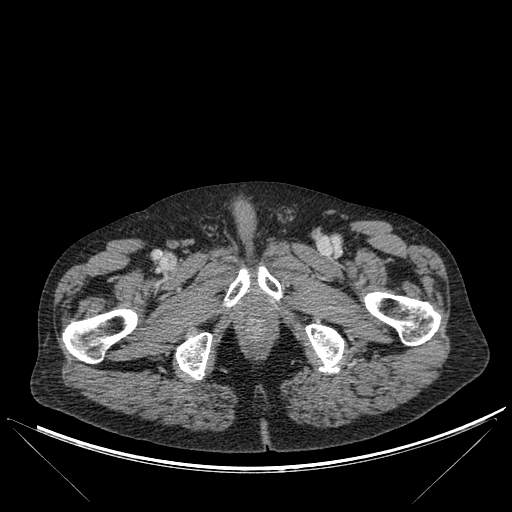

512x512, CT scan slice
bone:
  - 364 292 440 345
  - 258 266 281 299
  - 224 268 250 307
  - 176 332 212 379
  - 62 309 137 363
  - 305 324 344 372